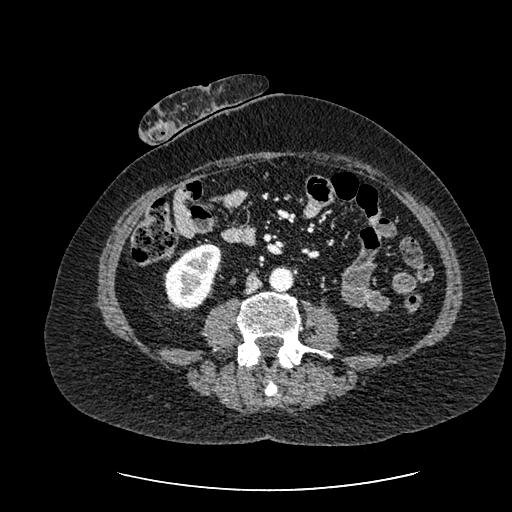 Abdomen; CT scan slice
kidney:
  - left=165, top=244, right=220, bottom=308